512x512 px; Slice 313 of 536; CT 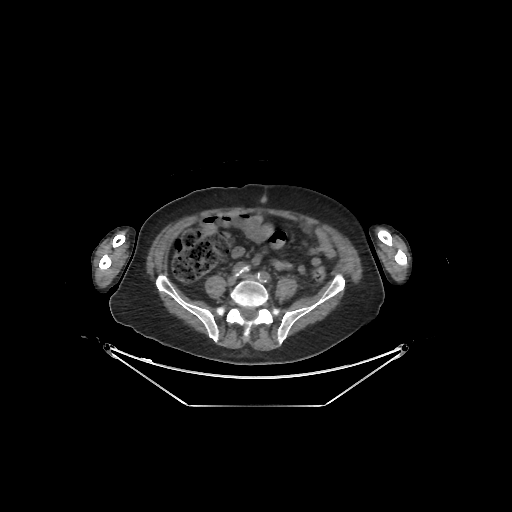
Bone — x1=278, y1=274, x2=344, y2=343; x1=217, y1=306, x2=224, y2=314; x1=395, y1=249, x2=406, y2=265; x1=156, y1=275, x2=218, y2=341; x1=227, y1=273, x2=278, y2=336; x1=378, y1=230, x2=392, y2=245; x1=112, y1=233, x2=125, y2=247; x1=99, y1=254, x2=111, y2=270.